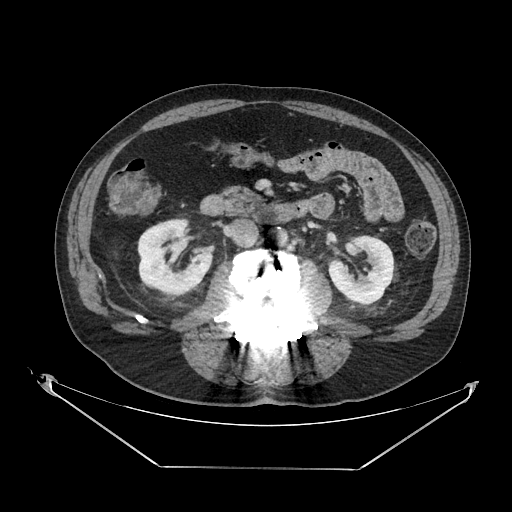 CT
Pancreas: 219, 185, 264, 213.